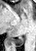

Hippocampus | MR image
- posterior hippocampus: box(13, 35, 24, 45)